Field of view 240x240 mm; Slice 97/155; Head
FLAIR MR image.
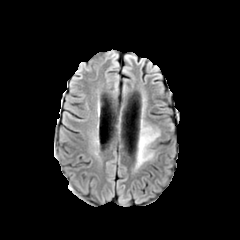
T1-weighted MR image.
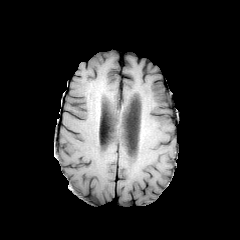
Post-contrast T1-weighted magnetic resonance.
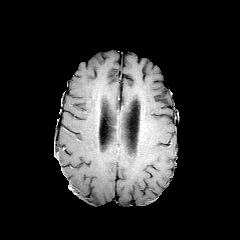
T2-weighted MR.
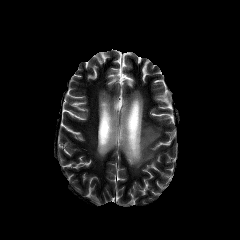
{"edema": ["136:122:159:165"]}